FLAIR MRI.
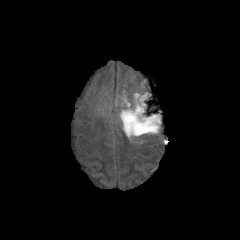
T1-weighted MR.
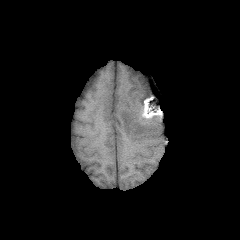
Post-contrast T1-weighted magnetic resonance.
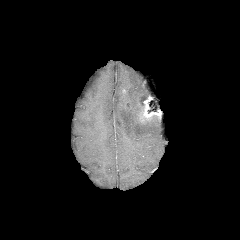
T2-weighted MRI.
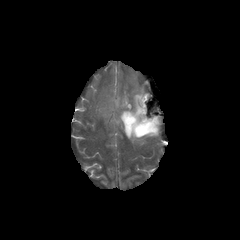
2 non-enhancing tumor core regions appear at 144,100,158,116; 124,115,158,133. The enhancing tumor lies within 141,101,149,121. The edema is at 115,87,162,143.